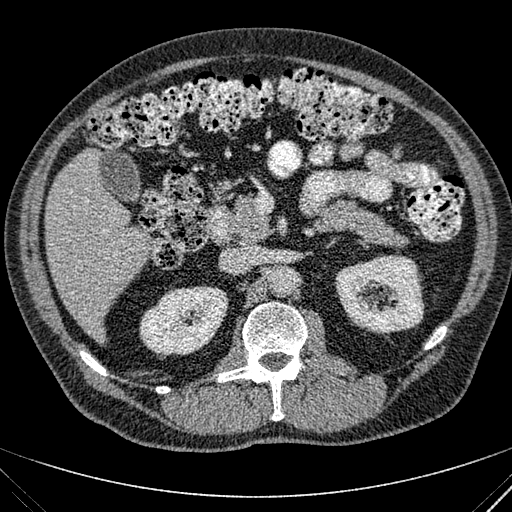

CT slice
* liver: left=44, top=149, right=151, bottom=339
* kidney: left=140, top=287, right=227, bottom=354; left=336, top=255, right=423, bottom=332